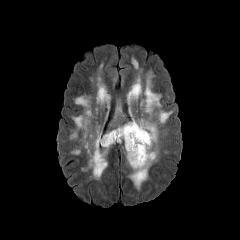
FLAIR MRI.
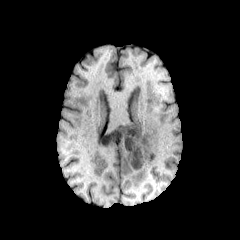
Same slice, T1-weighted MR.
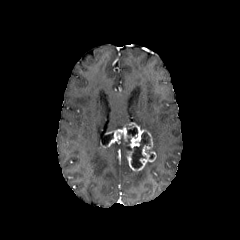
Same slice, post-contrast T1-weighted MRI.
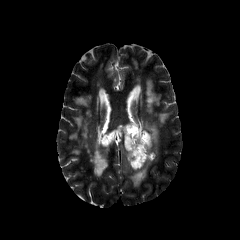
T2-weighted MR.
Head
9 edema regions are bounded by <box>126,71,142,101</box>, <box>72,96,92,139</box>, <box>96,76,110,108</box>, <box>131,59,138,70</box>, <box>158,111,172,123</box>, <box>128,159,157,190</box>, <box>139,120,158,158</box>, <box>85,128,108,179</box>, <box>140,69,162,120</box>. 3 non-enhancing tumor core regions are bounded by <box>119,132,150,169</box>, <box>125,124,138,136</box>, <box>101,133,114,146</box>. The enhancing tumor lies within <box>105,123,156,170</box>.